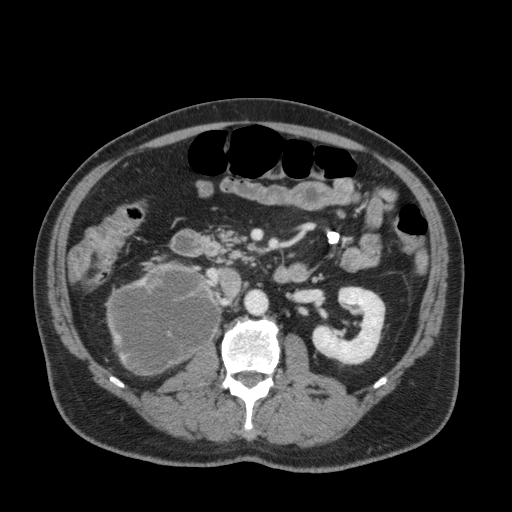
Abdomen | CT scan slice
<segmentation>
  <kidney>rect(313, 287, 383, 362)</kidney>
</segmentation>